FLAIR MRI.
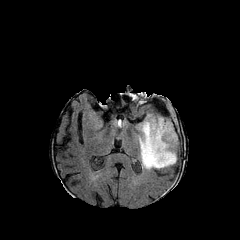
T1-weighted MR.
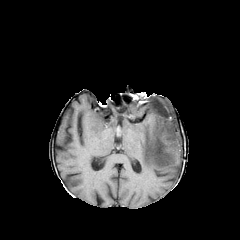
Post-contrast T1-weighted MR image.
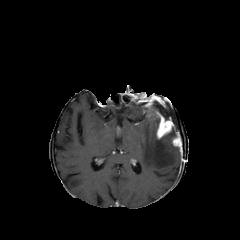
T2-weighted magnetic resonance.
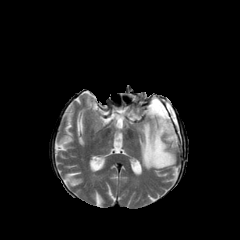
Image size 240x240
<segmentation>
  <non-enhancing_tumor_core>(left=144, top=94, right=181, bottom=151)</non-enhancing_tumor_core>
  <enhancing_tumor>(left=148, top=106, right=173, bottom=138), (left=172, top=134, right=179, bottom=145)</enhancing_tumor>
  <edema>(left=170, top=107, right=176, bottom=126), (left=138, top=118, right=177, bottom=171)</edema>
</segmentation>